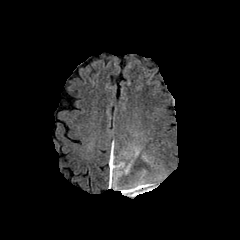
FLAIR MR.
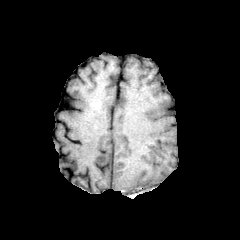
T1-weighted MR.
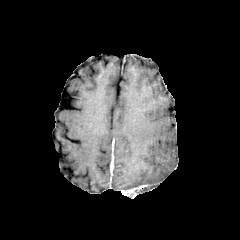
Post-contrast T1-weighted MR image.
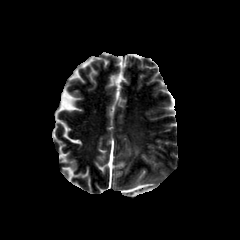
T2-weighted MR.
Head.
Enhancing tumor: l=121, t=188, r=135, b=194.
Edema: l=121, t=175, r=155, b=193; l=109, t=162, r=130, b=187.